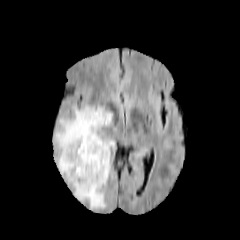
FLAIR MRI.
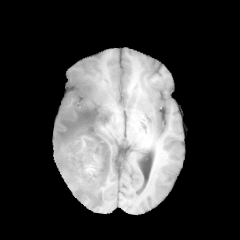
T1-weighted MR of the same slice.
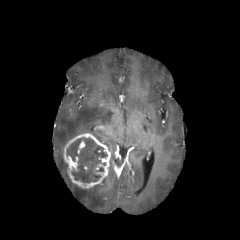
Post-contrast T1-weighted magnetic resonance.
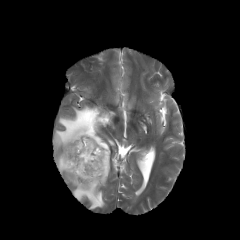
Same slice, T2-weighted magnetic resonance.
edema:
  - 53 105 114 208
non-enhancing_tumor_core:
  - 66 137 108 183
enhancing_tumor:
  - 64 132 111 188
  - 78 141 85 153